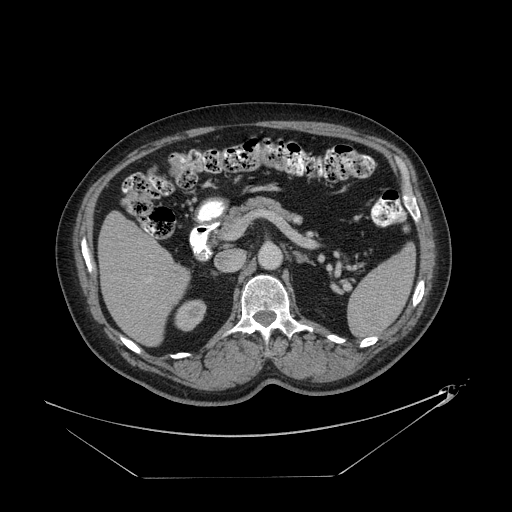 CT image.

Colon tumor: bounding box box=[169, 158, 182, 176].